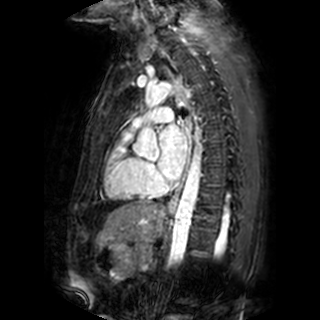 MR image. Cardiac. Segmented structures:
• left atrium: x1=158, y1=124, x2=186, y2=179